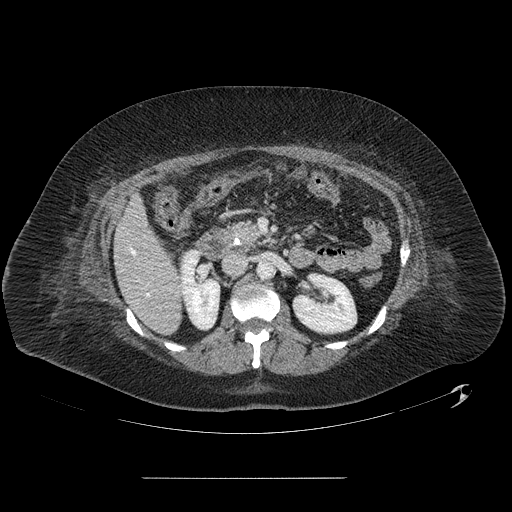

CT scan slice | 512x512 px
The pancreas appears at rect(229, 222, 260, 250). The pancreatic tumor is located at rect(237, 224, 257, 242).